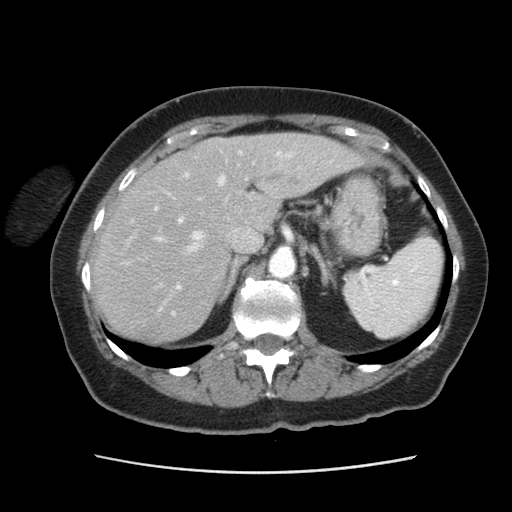 512x512 px; CT image; Abdomen
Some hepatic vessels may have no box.
Hepatic vessel: <bbox>226, 226, 260, 249</bbox>, <bbox>246, 178, 247, 179</bbox>, <bbox>179, 218, 182, 222</bbox>, <bbox>188, 232, 202, 251</bbox>, <bbox>218, 177, 225, 185</bbox>, <bbox>177, 285, 180, 289</bbox>, <bbox>185, 173, 188, 177</bbox>, <bbox>155, 207, 157, 210</bbox>.
Liver tumor: <bbox>254, 170, 308, 188</bbox>.